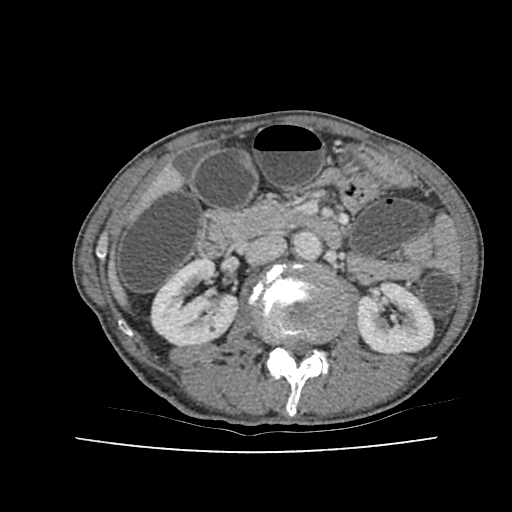

Computed tomography; 512x512 px; Liver
Liver = region(144, 170, 176, 204).
Kidney = region(152, 259, 236, 345); region(358, 284, 432, 352).